Brain
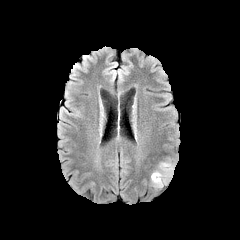
FLAIR MR image.
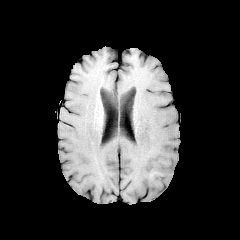
T1-weighted MRI of the same slice.
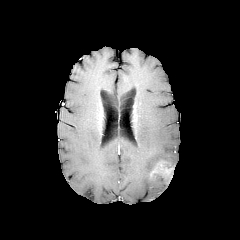
Post-contrast T1-weighted MR.
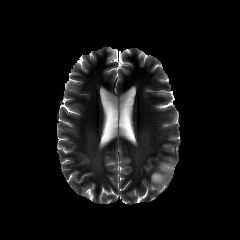
T2-weighted magnetic resonance.
The edema appears at box(151, 158, 175, 189).